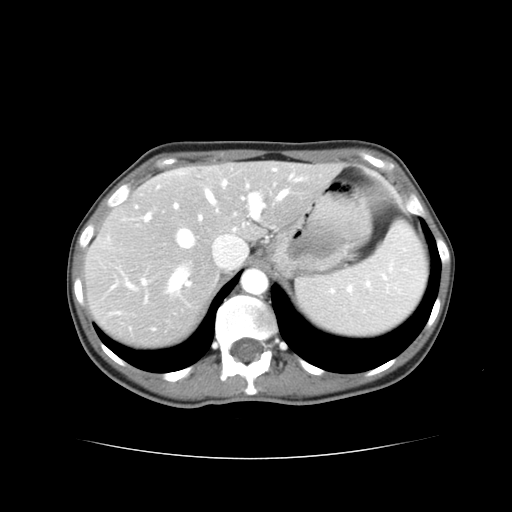 CT image | Abdomen
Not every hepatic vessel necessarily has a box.
Annotated regions:
• hepatic vessel: 249:193:264:217, 175:205:177:207, 279:191:286:197, 170:269:189:290, 143:281:145:283, 146:214:150:219, 200:217:201:218, 207:192:213:201, 179:230:192:246